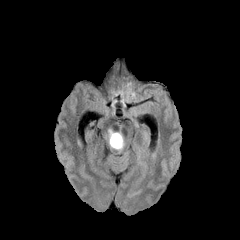
FLAIR MR.
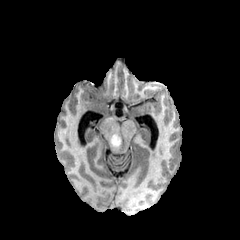
T1-weighted MRI of the same slice.
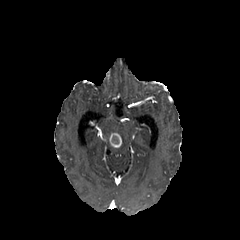
Post-contrast T1-weighted MR of the same slice.
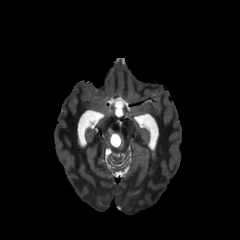
T2-weighted magnetic resonance of the same slice.
Image size 240x240
The enhancing tumor is located at 109, 133, 122, 148. The non-enhancing tumor core is at 111, 135, 119, 144. The edema lies within 110, 133, 124, 150.